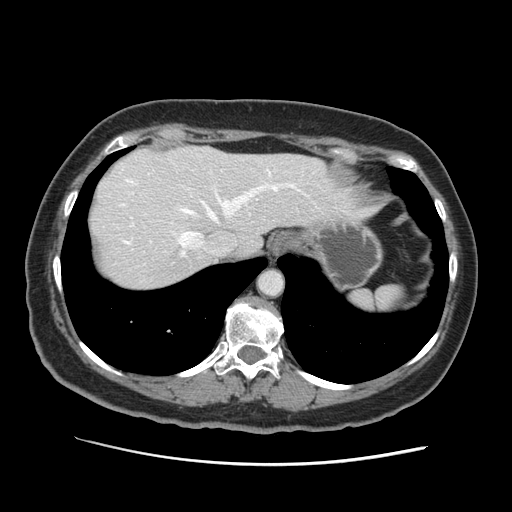 CT scan slice. Image size 512x512.
The spleen is bounded by x1=348, y1=285, x2=406, y2=313.